Thorax; 512x512 px; Slice 535/689; CT 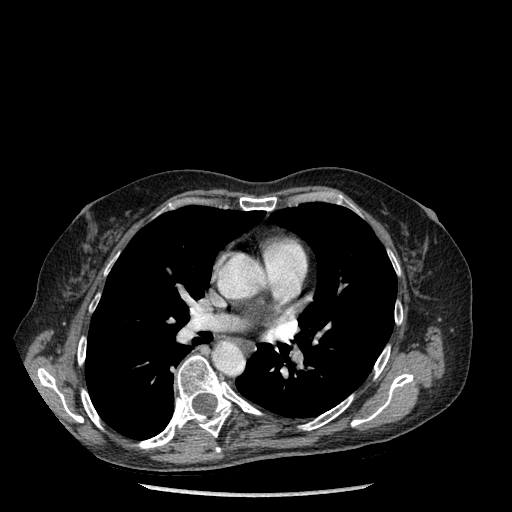
Annotated regions:
- lung: region(236, 202, 396, 417); region(85, 205, 264, 439)
- bone: region(299, 395, 353, 430); region(395, 301, 402, 324); region(89, 297, 99, 311); region(351, 373, 413, 426); region(104, 253, 118, 275); region(388, 250, 400, 275); region(137, 355, 261, 448); region(37, 368, 83, 422); region(77, 337, 86, 364); region(337, 195, 343, 204); region(81, 389, 102, 428); region(240, 197, 276, 210); region(374, 346, 390, 378)